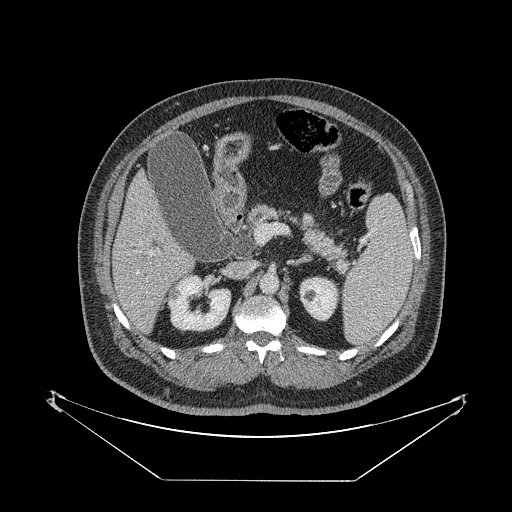 CT. <segmentation>
  <pancreas>(249, 206, 280, 225), (298, 215, 347, 271)</pancreas>
</segmentation>